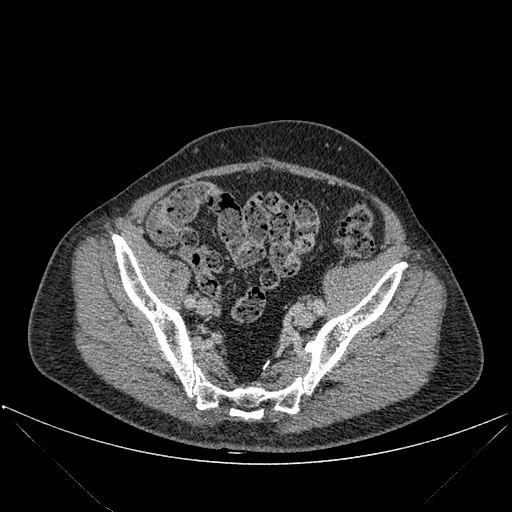
CT, 512x512 px
2 bone regions appear at left=112, top=234, right=407, bottom=413; left=230, top=408, right=263, bottom=418.